FLAIR MR.
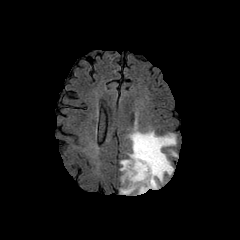
T1-weighted MR image.
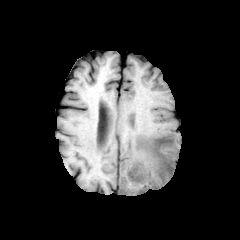
Post-contrast T1-weighted magnetic resonance.
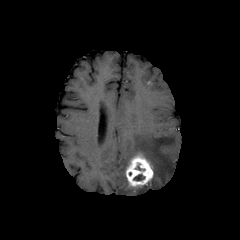
T2-weighted MR.
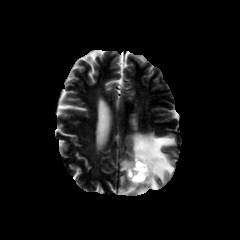
Brain
Enhancing tumor = bbox=[124, 152, 154, 192].
Edema = bbox=[119, 120, 177, 194].